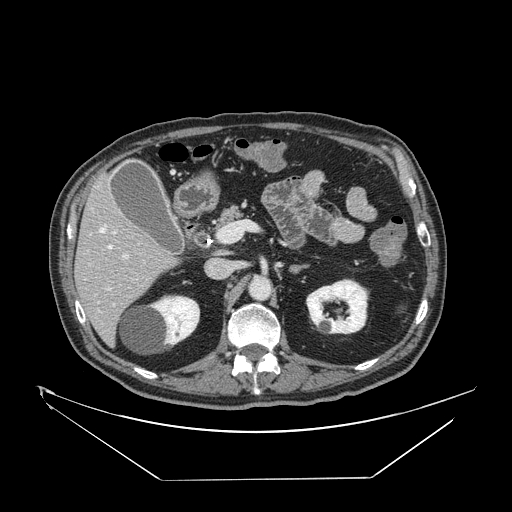

CT scan slice.

pancreas:
  - 212 204 246 232